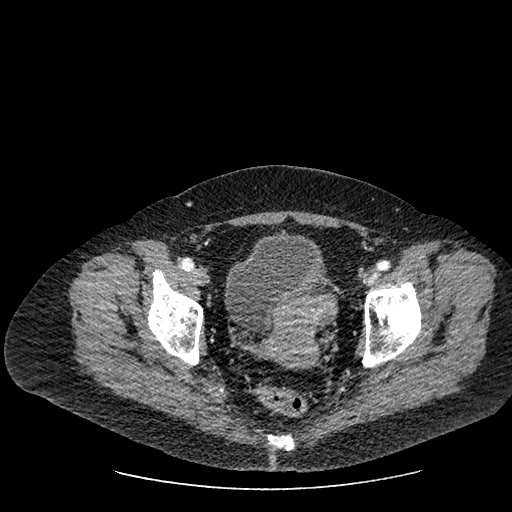
512x512 px, Computed tomography

{
  "urinary_bladder": [
    "(227,231,320,331)"
  ]
}